CT slice, Slice 80/142 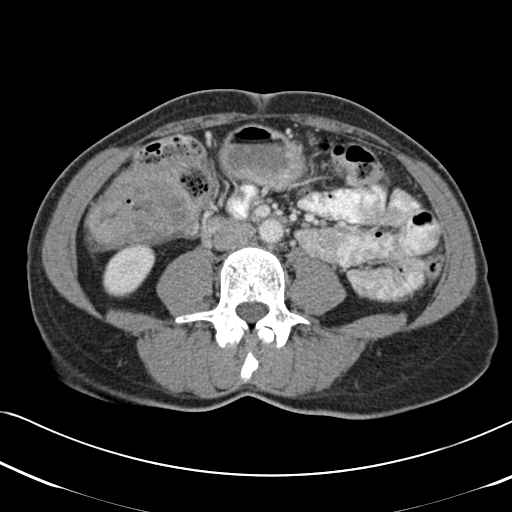

Colon tumor at (x1=86, y1=161, x2=195, y2=245).